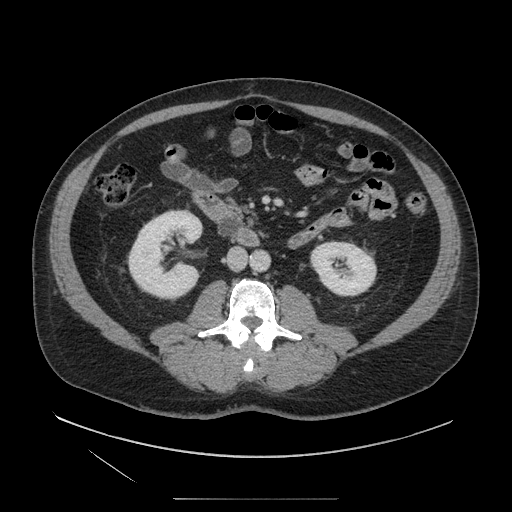

CT slice
Pancreatic tumor at rect(218, 214, 241, 236).
Pancreas at rect(209, 204, 244, 242).